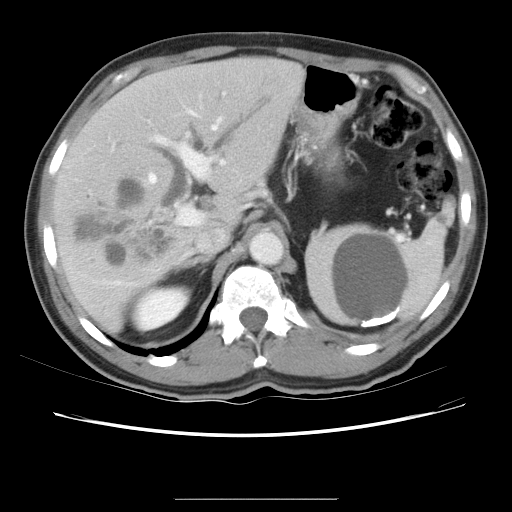

CT
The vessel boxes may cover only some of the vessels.
The liver tumor is bounded by rect(66, 174, 181, 277). 12 hepatic vessel regions are bounded by rect(212, 117, 221, 129); rect(111, 144, 114, 150); rect(200, 233, 204, 236); rect(248, 194, 250, 195); rect(186, 132, 189, 136); rect(175, 201, 203, 224); rect(187, 109, 198, 115); rect(154, 134, 224, 177); rect(260, 181, 262, 184); rect(223, 92, 224, 93); rect(144, 173, 156, 182); rect(242, 205, 246, 207).